FLAIR MR image.
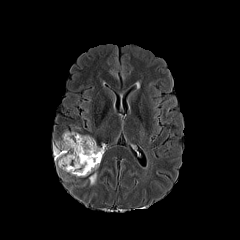
T1-weighted MRI.
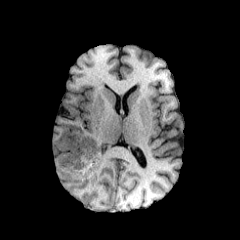
Post-contrast T1-weighted magnetic resonance.
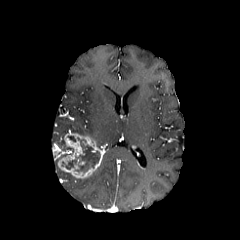
T2-weighted MR image.
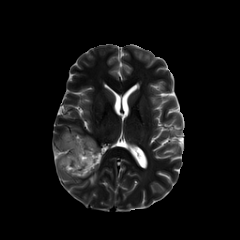
Image size 240x240
Non-enhancing tumor core at {"x1": 56, "y1": 139, "x2": 73, "y2": 156}, {"x1": 61, "y1": 144, "x2": 100, "y2": 173}.
Edema at {"x1": 88, "y1": 170, "x2": 96, "y2": 185}.
Enhancing tumor at {"x1": 58, "y1": 132, "x2": 104, "y2": 178}, {"x1": 53, "y1": 142, "x2": 62, "y2": 155}.